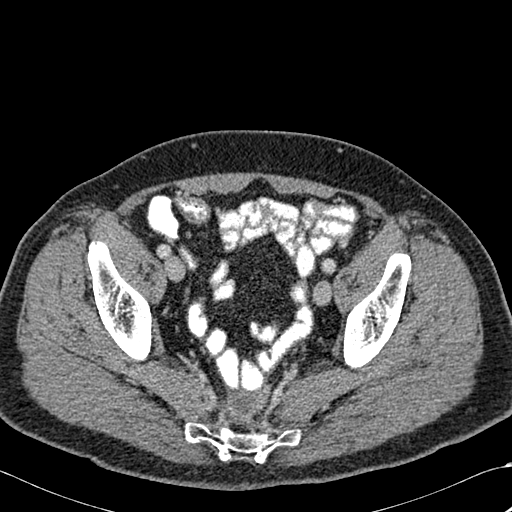
Image size 512x512. CT slice.

{"bone": ["(x1=344, y1=253, x2=410, y2=367)", "(x1=88, y1=242, x2=151, y2=359)", "(x1=185, y1=422, x2=299, y2=462)"]}